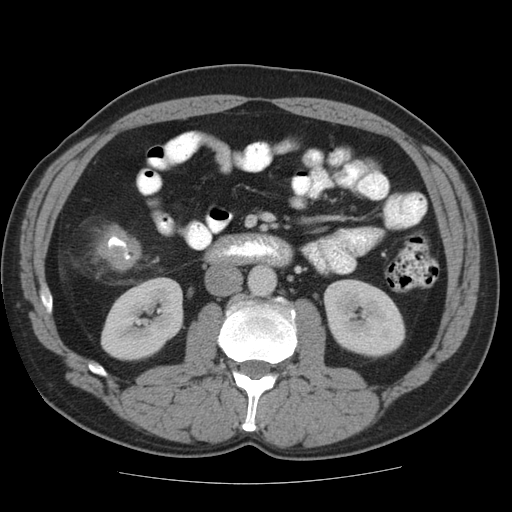 CT scan slice
The colon tumor appears at region(98, 225, 140, 270).